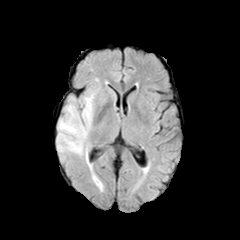
FLAIR MRI.
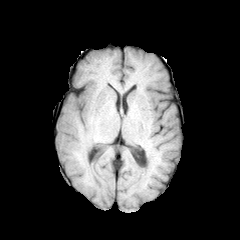
T1-weighted MR.
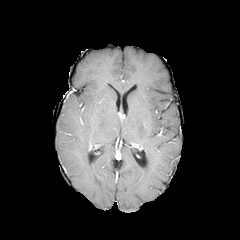
Post-contrast T1-weighted MRI.
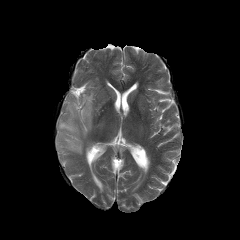
T2-weighted MR image.
edema: 56 88 96 161